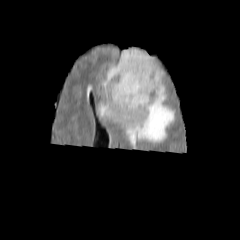
FLAIR MRI.
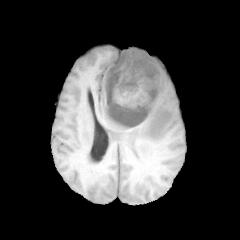
T1-weighted magnetic resonance.
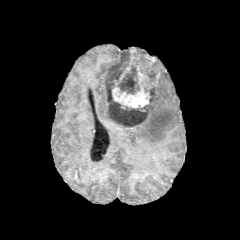
Same slice, post-contrast T1-weighted MR image.
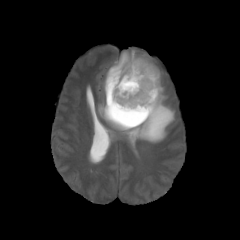
T2-weighted MR image.
Head.
Findings:
* enhancing tumor: {"x1": 112, "y1": 65, "x2": 157, "y2": 108}
* non-enhancing tumor core: {"x1": 103, "y1": 51, "x2": 160, "y2": 127}
* edema: {"x1": 99, "y1": 79, "x2": 175, "y2": 153}, {"x1": 106, "y1": 69, "x2": 123, "y2": 74}